Head; Slice index 128
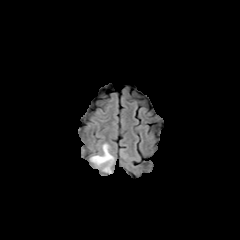
FLAIR MR.
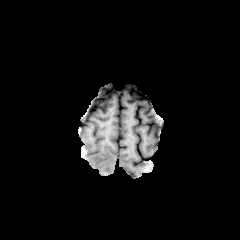
Same slice, T1-weighted MR.
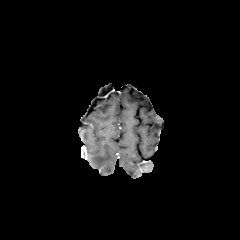
Post-contrast T1-weighted MRI.
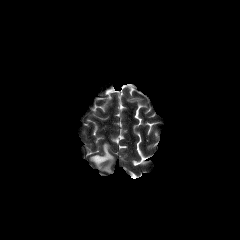
Same slice, T2-weighted magnetic resonance.
Edema: bounding box box(89, 143, 114, 173).